Field of view 240 mm wide, 1.00 mm slice spacing; Slice 81 of 155; Image size 240x240
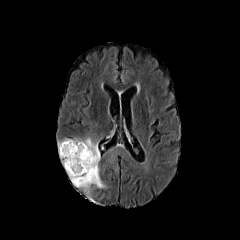
FLAIR MR.
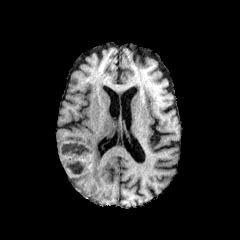
Same slice, T1-weighted MRI.
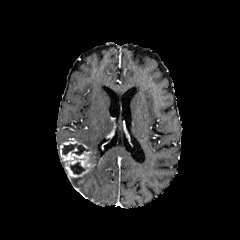
Post-contrast T1-weighted MRI.
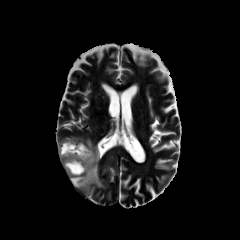
Same slice, T2-weighted magnetic resonance.
Findings:
• edema: bbox(74, 136, 100, 164); bbox(71, 165, 106, 193)
• enhancing tumor: bbox(63, 141, 87, 148); bbox(59, 144, 96, 177)
• non-enhancing tumor core: bbox(67, 162, 85, 175); bbox(62, 143, 87, 155)